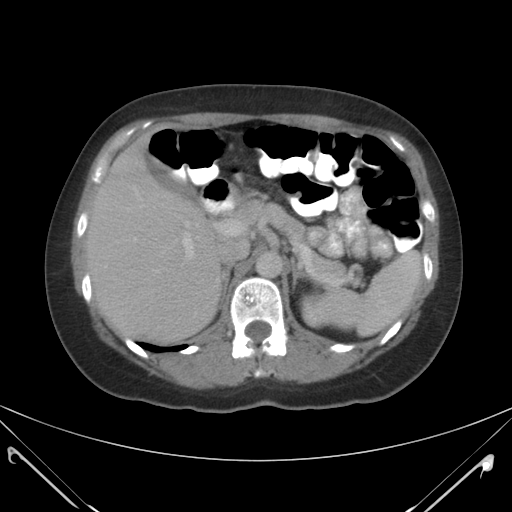 CT, 512x512

The spleen is bounded by 319 250 423 335.